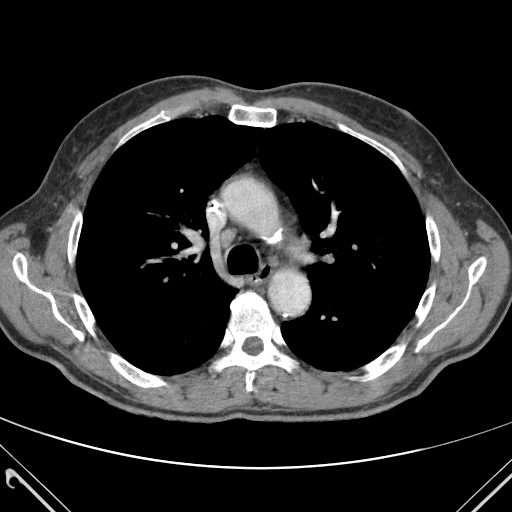
CT image
lung: box=[77, 116, 429, 374] | bone: box=[229, 104, 276, 126]; box=[74, 295, 93, 334]; box=[416, 295, 467, 351]; box=[121, 111, 169, 142]; box=[365, 345, 404, 379]; box=[468, 257, 485, 287]; box=[68, 213, 81, 261]; box=[426, 217, 439, 260]; box=[110, 354, 164, 387]; box=[216, 292, 292, 390]; box=[13, 253, 83, 340]; box=[337, 125, 401, 167]; box=[416, 286, 434, 324]